Field of view 404x404 mm. CT scan slice. Liver.
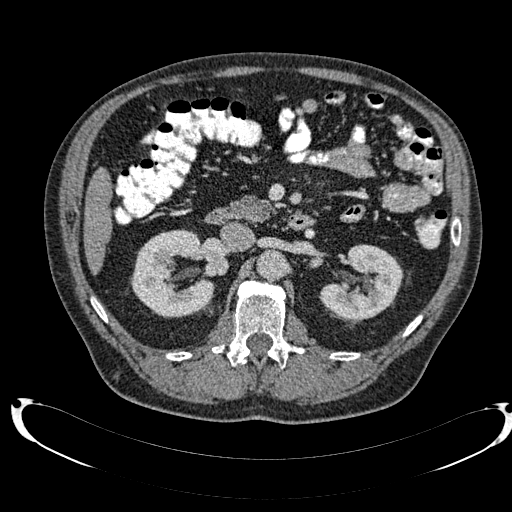

Annotated regions:
* liver: <box>83,166,111,273</box>
* kidney: <box>131,230,230,317</box>, <box>320,244,402,321</box>